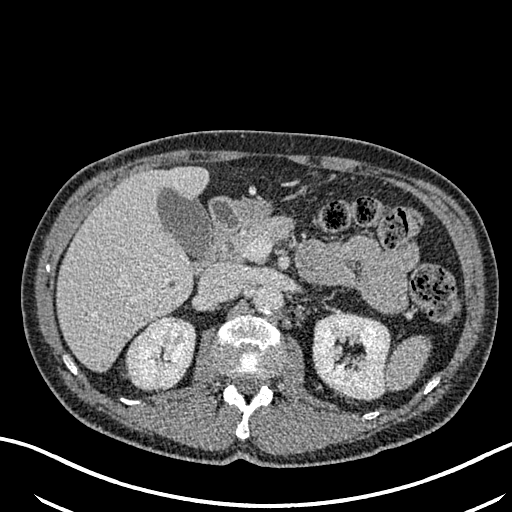
CT scan slice; Liver
<segmentation>
  <hepatic_lesion><bbox>101, 362, 111, 370</bbox></hepatic_lesion>
  <kidney><bbox>128, 318, 194, 387</bbox>, <bbox>313, 314, 389, 395</bbox></kidney>
  <liver><bbox>57, 168, 207, 371</bbox></liver>
</segmentation>